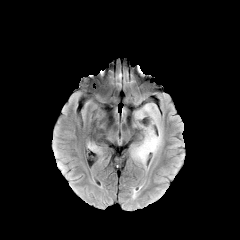
FLAIR MR.
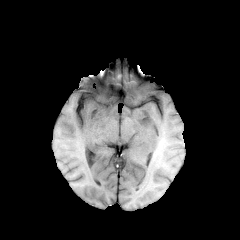
Same slice, T1-weighted MR image.
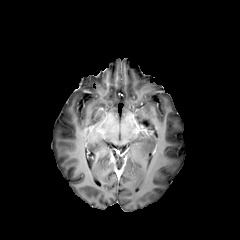
Post-contrast T1-weighted MR image.
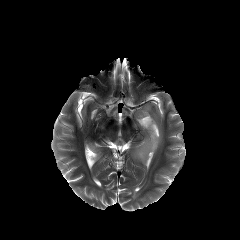
T2-weighted magnetic resonance of the same slice.
Brain
The edema lies within [132, 103, 162, 166].